FLAIR MR.
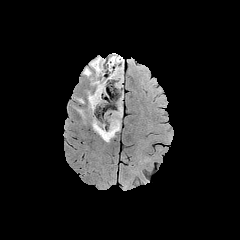
T1-weighted MRI.
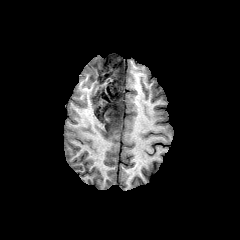
Post-contrast T1-weighted MR.
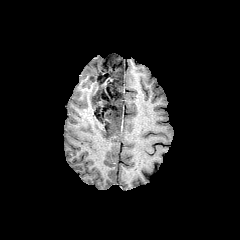
T2-weighted MRI.
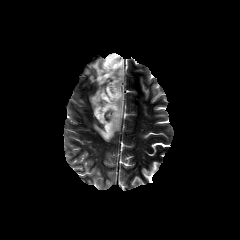
Brain, 240x240
Edema: <box>87,58,107,111</box>, <box>93,92,123,141</box>.
Non-enhancing tumor core: <box>114,98,120,115</box>, <box>94,90,105,99</box>, <box>102,122,110,133</box>, <box>98,56,121,89</box>.